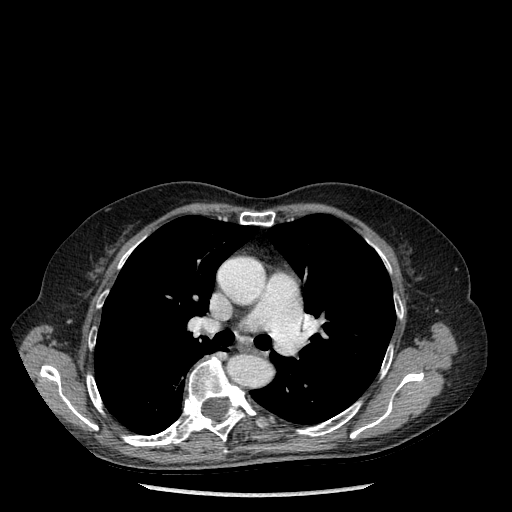

CT
3 lung regions appear at {"x1": 251, "y1": 214, "x2": 395, "y2": 424}, {"x1": 254, "y1": 335, "x2": 270, "y2": 350}, {"x1": 95, "y1": 215, "x2": 257, "y2": 434}. 13 bone regions are located at {"x1": 39, "y1": 364, "x2": 98, "y2": 430}, {"x1": 296, "y1": 401, "x2": 361, "y2": 436}, {"x1": 350, "y1": 371, "x2": 423, "y2": 438}, {"x1": 122, "y1": 356, "x2": 256, "y2": 446}, {"x1": 394, "y1": 296, "x2": 403, "y2": 318}, {"x1": 97, "y1": 290, "x2": 107, "y2": 307}, {"x1": 381, "y1": 345, "x2": 392, "y2": 378}, {"x1": 375, "y1": 246, "x2": 391, "y2": 272}, {"x1": 118, "y1": 245, "x2": 135, "y2": 268}, {"x1": 86, "y1": 375, "x2": 103, "y2": 412}, {"x1": 88, "y1": 327, "x2": 95, "y2": 348}, {"x1": 240, "y1": 211, "x2": 275, "y2": 226}, {"x1": 257, "y1": 419, "x2": 266, "y2": 426}.